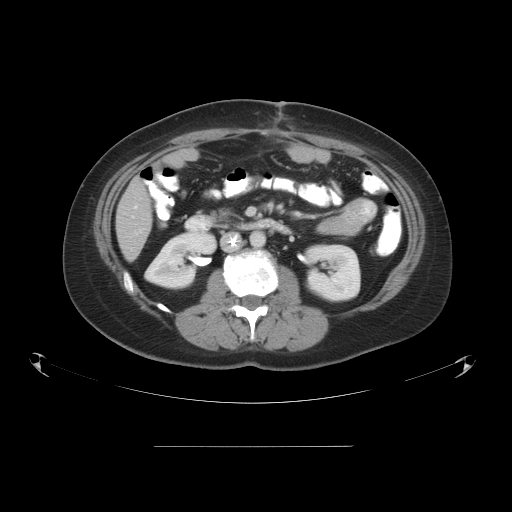
CT image, Liver, Image size 512x512
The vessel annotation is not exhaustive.
Hepatic vessel — [x1=135, y1=204, x2=137, y2=207], [x1=134, y1=229, x2=142, y2=234].